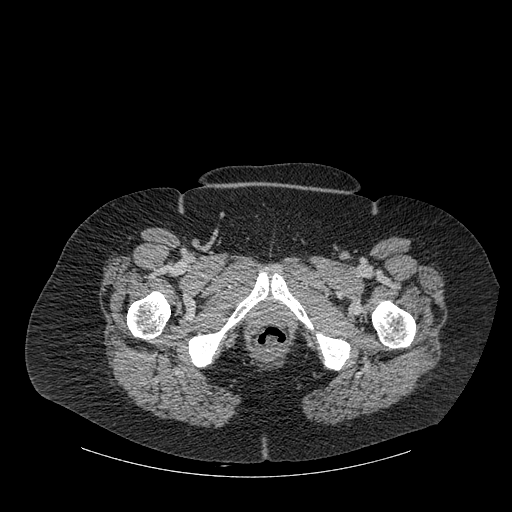

Computed tomography.
bone:
  - 316, 333, 350, 370
  - 189, 272, 313, 366
  - 127, 291, 170, 339
  - 372, 301, 415, 348